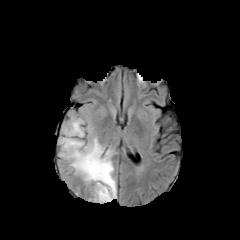
FLAIR MRI.
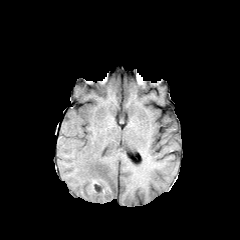
Same slice, T1-weighted magnetic resonance.
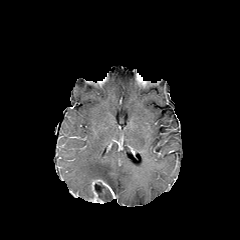
Same slice, post-contrast T1-weighted MR image.
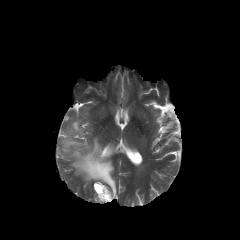
T2-weighted MR of the same slice.
edema:
  - rect(58, 118, 117, 198)
non-enhancing_tumor_core:
  - rect(94, 180, 116, 202)
enhancing_tumor:
  - rect(102, 182, 114, 197)